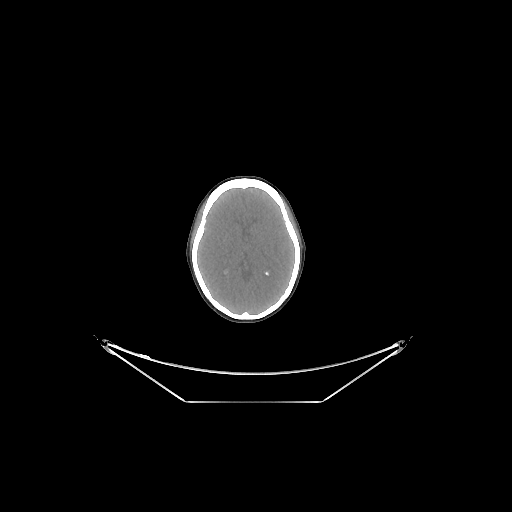

Head. Image size 512x512. CT scan slice. Brain = [197,187,294,314].